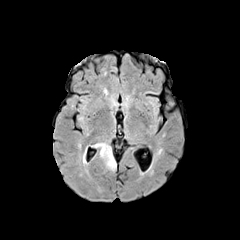
FLAIR MR.
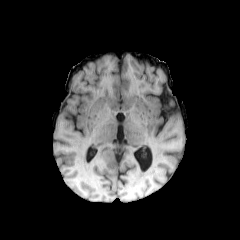
T1-weighted MRI.
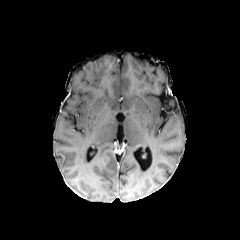
Post-contrast T1-weighted MR image.
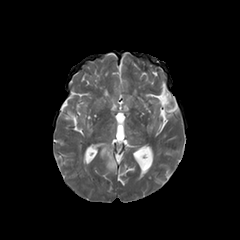
T2-weighted MR of the same slice.
240x240 px.
2 edema regions appear at (82, 146, 88, 164), (91, 142, 116, 171).